FLAIR magnetic resonance.
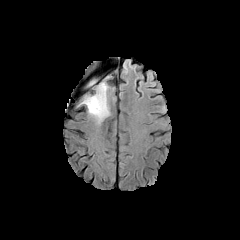
T1-weighted MR.
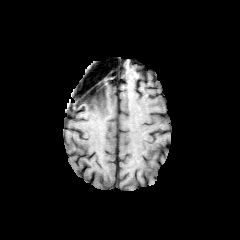
Post-contrast T1-weighted MRI.
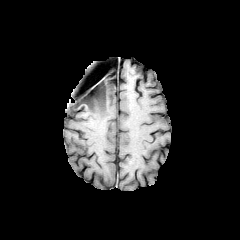
T2-weighted magnetic resonance.
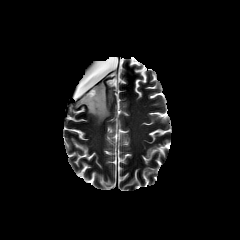
Head
<segmentation>
  <edema>box=[79, 80, 113, 122]</edema>
  <non-enhancing_tumor_core>box=[81, 83, 96, 101]</non-enhancing_tumor_core>
</segmentation>